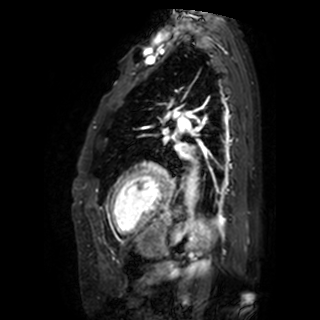
MRI. Image size 320x320. Heart.
Annotated regions:
* left atrium: 177:144:187:156